MRI
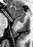
The posterior hippocampus is located at bbox(20, 21, 23, 22). The anterior hippocampus lies within bbox(9, 5, 25, 20).